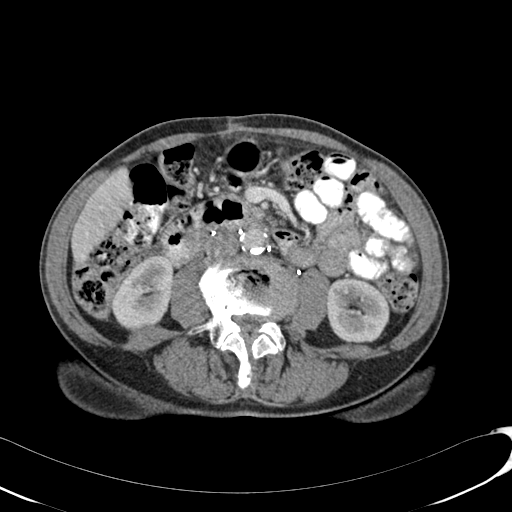 CT scan slice; Image size 512x512

Liver = box=[72, 167, 132, 263].
Kidney = box=[327, 279, 388, 341]; box=[112, 256, 172, 328].